CT 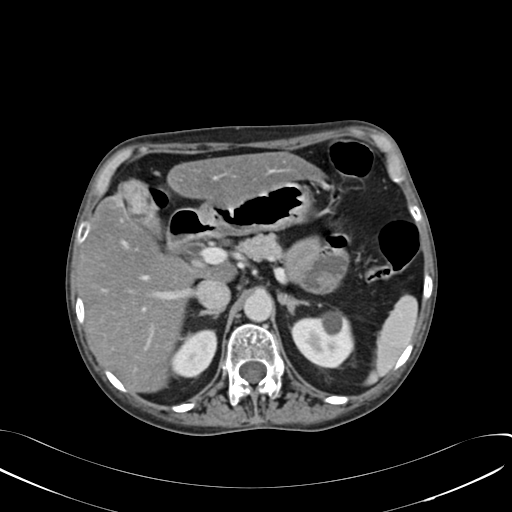

<segmentation>
  <liver>[x1=147, y1=187, x2=156, y2=213], [x1=81, y1=178, x2=235, y2=392], [x1=168, y1=151, x2=322, y2=205]</liver>
  <focal_liver_lesion>[x1=120, y1=181, x2=150, y2=214]</focal_liver_lesion>
  <kidney>[x1=293, y1=320, x2=351, y2=366], [x1=174, y1=332, x2=215, y2=375]</kidney>
</segmentation>